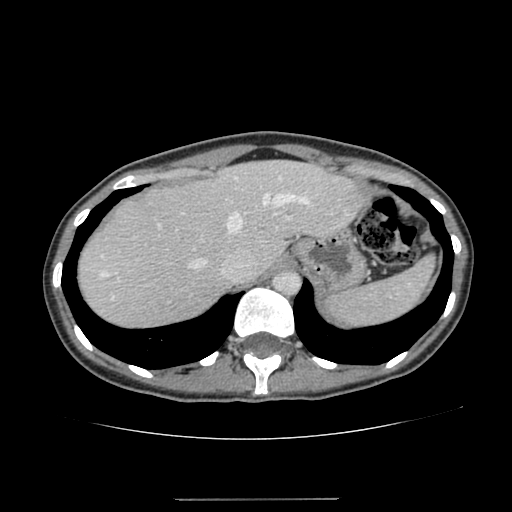
Liver; CT scan slice
The liver is at bbox=[78, 160, 366, 329].